Image width 355 mm. CT slice. 512x512 px.
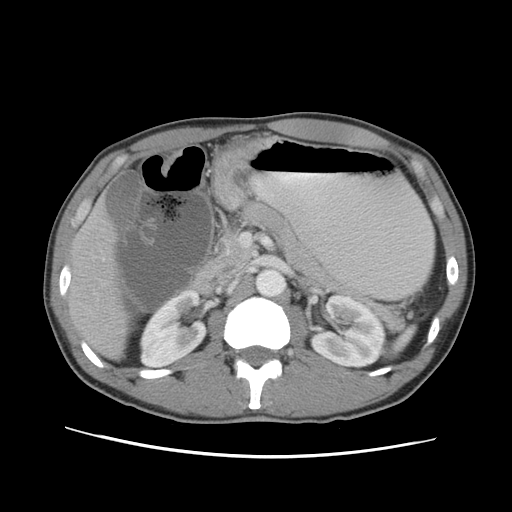

Colon tumor at (161, 148, 183, 175).